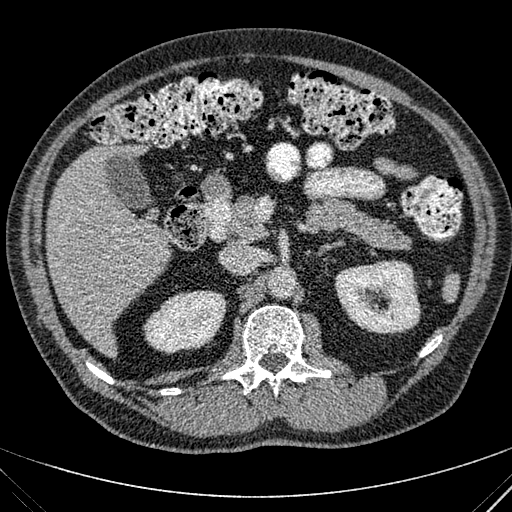 CT slice
kidney: [144, 291, 225, 352], [335, 261, 420, 332] | liver: [45, 144, 170, 358]